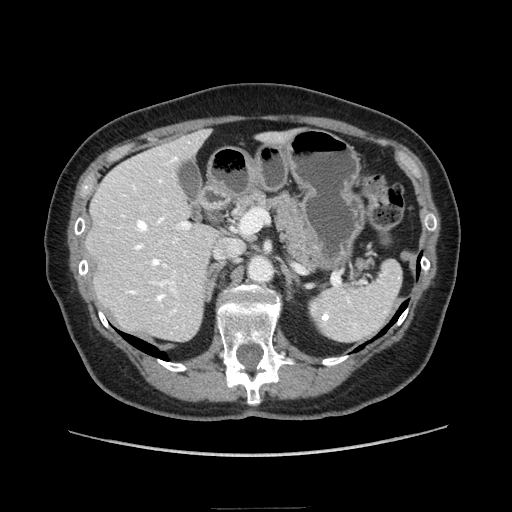
Computed tomography
{
  "pancreas": [
    "(234,191,321,268)"
  ]
}